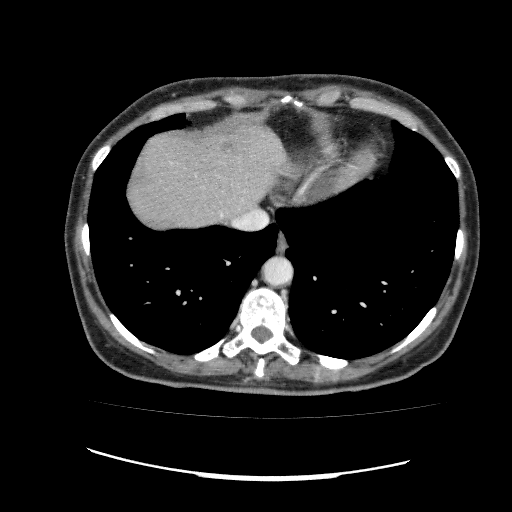 CT, Liver
liver:
  - bbox=[127, 124, 289, 229]
hepatic_lesion:
  - bbox=[222, 141, 232, 150]